Brain, Slice 62 of 155
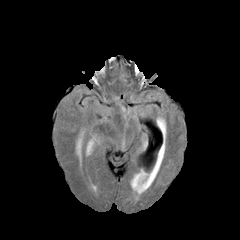
FLAIR magnetic resonance.
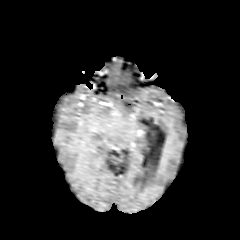
T1-weighted MRI of the same slice.
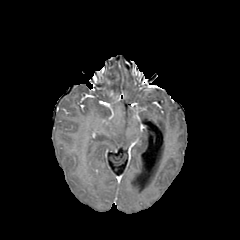
Post-contrast T1-weighted MR.
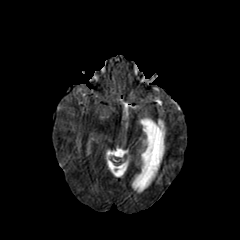
T2-weighted MRI of the same slice.
Edema = x1=76 y1=133 x2=82 y2=161, x1=86 y1=133 x2=98 y2=154.